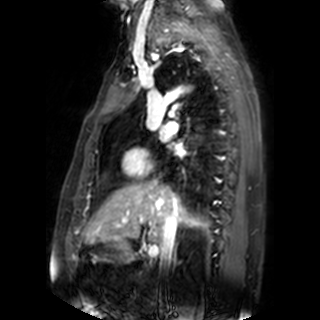

MR.

left_atrium:
  - [x1=158, y1=128, x2=169, y2=141]
  - [x1=173, y1=145, x2=184, y2=154]